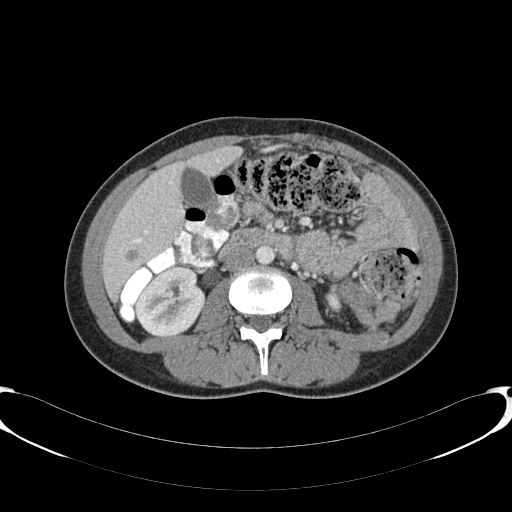
Image size 512x512 | CT
• liver: box(102, 145, 242, 301)
• liver lesion: box(127, 250, 136, 260)
• kidney: box(330, 296, 337, 307); box(136, 268, 203, 335)